Image width 240 mm
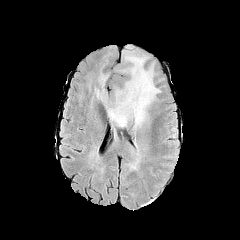
FLAIR MR.
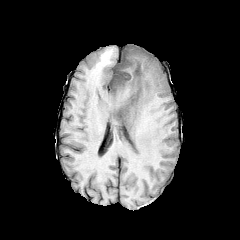
T1-weighted MR image.
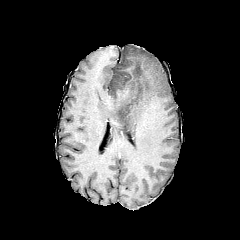
Post-contrast T1-weighted magnetic resonance of the same slice.
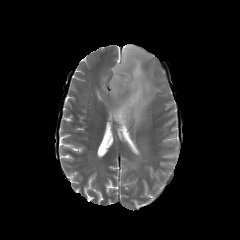
T2-weighted MR.
Edema at region(108, 45, 161, 133); region(126, 137, 140, 169).
Non-enhancing tumor core at region(117, 88, 129, 99).